CT image, Slice 562/846, Abdomen 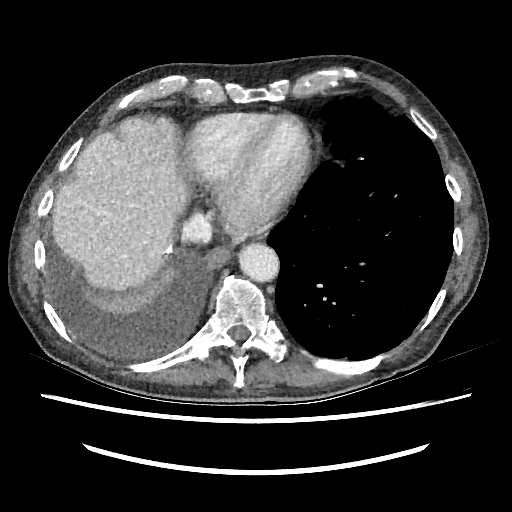 liver: 53:117:187:288